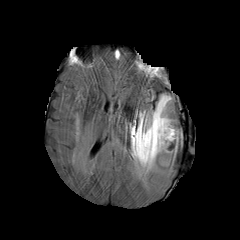
FLAIR magnetic resonance.
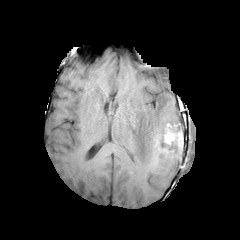
Same slice, T1-weighted MRI.
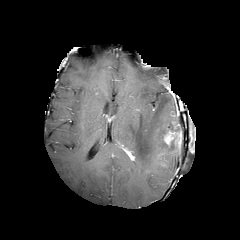
Post-contrast T1-weighted magnetic resonance.
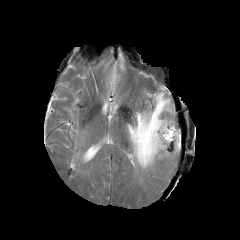
T2-weighted MR of the same slice.
240x240. Head.
Enhancing tumor — rect(164, 130, 177, 143).
Non-enhancing tumor core — rect(169, 132, 181, 145).
Edema — rect(127, 93, 180, 174).